CT image. 512x512.
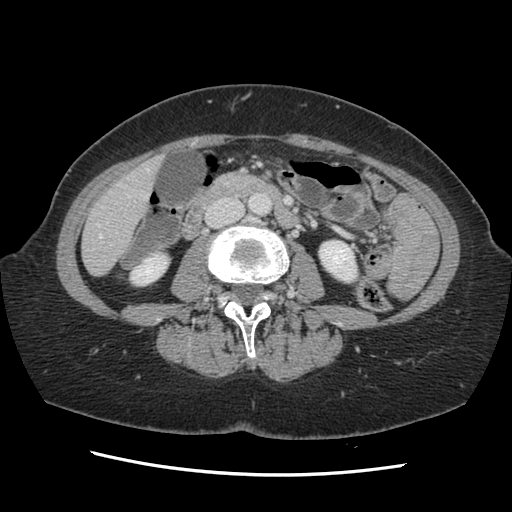

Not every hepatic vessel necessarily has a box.
<segmentation>
  <hepatic_vessel>146,168,148,171; 99,234,101,237; 97,223,98,225</hepatic_vessel>
</segmentation>